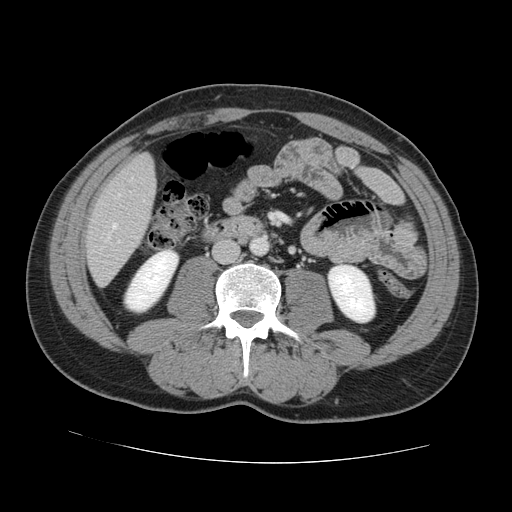 CT image, Image size 512x512

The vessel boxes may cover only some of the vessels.
hepatic_vessel:
  - bbox=[129, 178, 132, 181]
  - bbox=[130, 191, 132, 192]
  - bbox=[105, 235, 109, 242]
  - bbox=[113, 194, 119, 197]
  - bbox=[118, 241, 119, 242]
  - bbox=[112, 223, 116, 230]